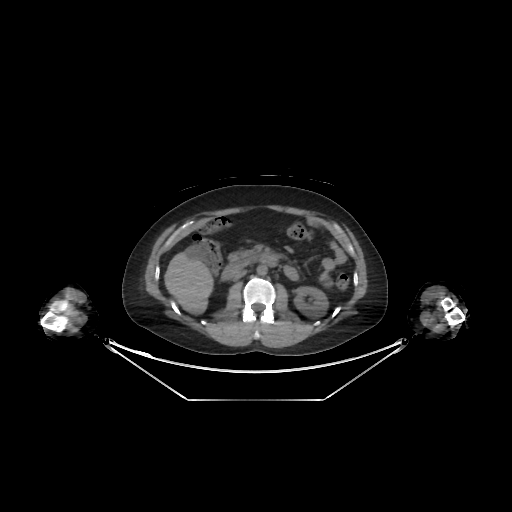

CT image
kidney:
  - 293, 286, 328, 319
liver:
  - 164, 246, 213, 314